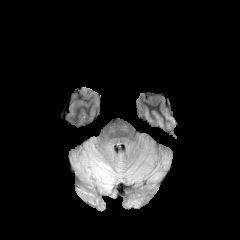
FLAIR MR.
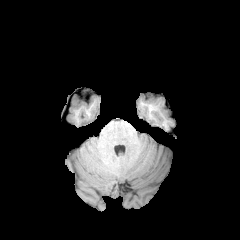
Same slice, T1-weighted MR image.
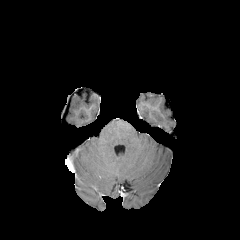
Post-contrast T1-weighted magnetic resonance.
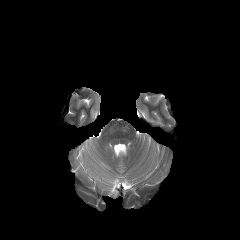
T2-weighted MR image.
Brain | Image size 240x240
Edema — 88 150 115 189.